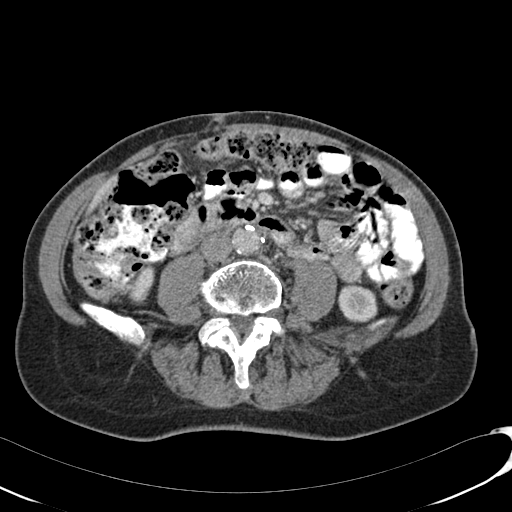 Image size 512x512; Computed tomography
2 kidney regions are bounded by left=339, top=286, right=376, bottom=320; left=126, top=268, right=152, bottom=299. The liver lies within left=86, top=177, right=117, bottom=214.